Abdomen. CT. Slice 78 of 87. 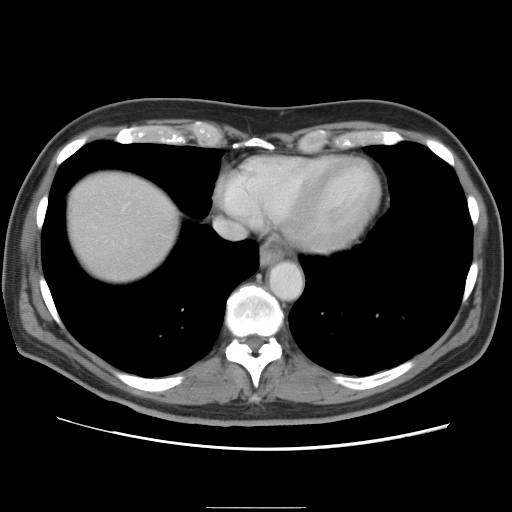
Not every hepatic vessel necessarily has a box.
2 hepatic vessel regions are located at 125:202:127:204, 123:205:124:207.